Slice index 71 | Image width 240 mm | Brain
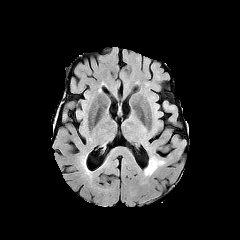
FLAIR MR image.
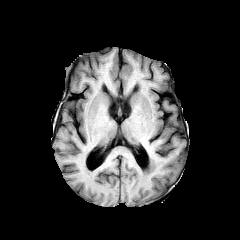
T1-weighted MRI.
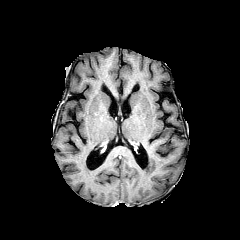
Post-contrast T1-weighted MRI.
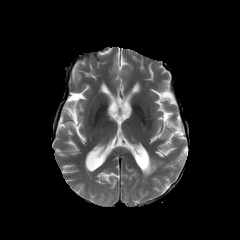
T2-weighted magnetic resonance.
<segmentation>
  <edema>144,156,164,175</edema>
</segmentation>